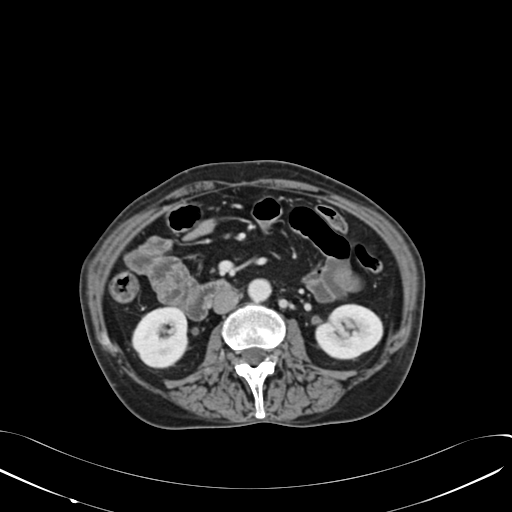
Computed tomography; Image size 512x512; Abdomen

kidney: 317,305,381,357; 133,308,186,366